CT image; Slice 417 of 629; Image size 512x512 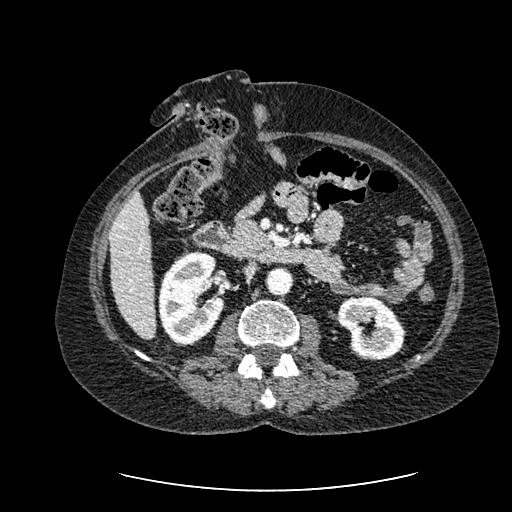
Kidney: bounding box rect(338, 297, 403, 358); rect(159, 252, 222, 344).
Liver: bounding box rect(110, 190, 155, 338).